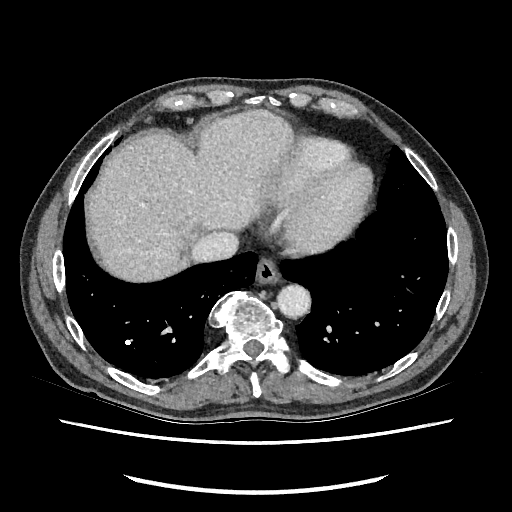

Liver, CT

<segmentation>
  <liver>90:111:292:280</liver>
  <liver_lesion>184:222:201:243</liver_lesion>
</segmentation>